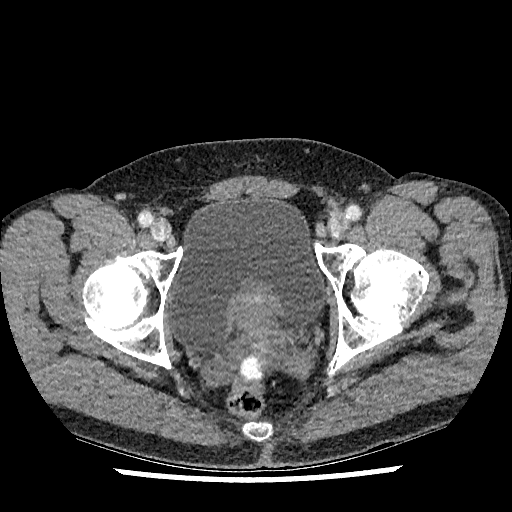
Pelvis. CT.
The urinary bladder appears at rect(168, 198, 327, 352).